CT scan slice; 512x512 px; Image width 437 mm; Liver

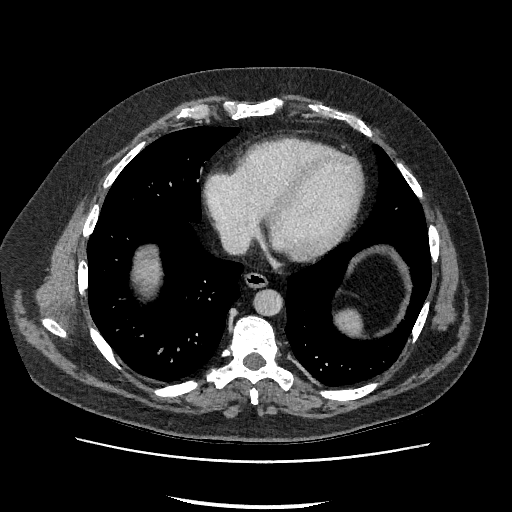
Annotated regions:
• liver: (136, 259, 158, 284)